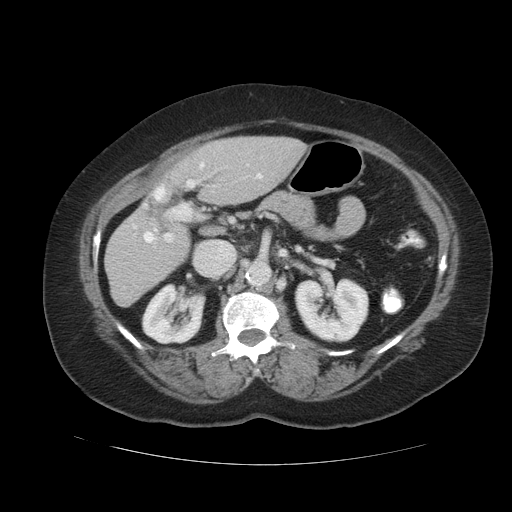
Liver. CT scan slice.
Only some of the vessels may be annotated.
8 hepatic vessel regions are bounded by <box>187,181,193,185</box>, <box>173,205,190,219</box>, <box>164,233,171,242</box>, <box>199,163,203,168</box>, <box>257,174,261,178</box>, <box>144,232,153,242</box>, <box>156,189,163,198</box>, <box>154,229,156,230</box>.